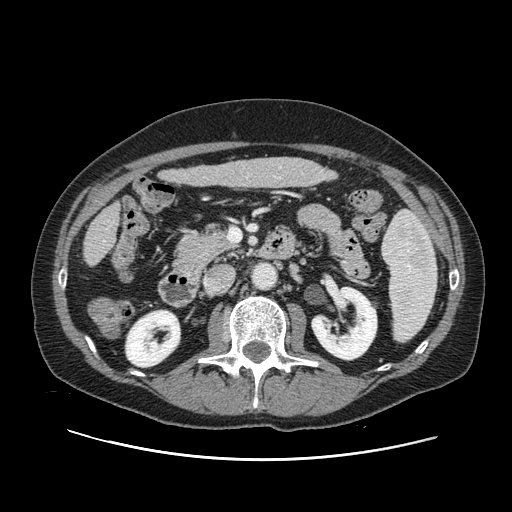
512x512, CT image
Segmented structures:
• pancreas: (x1=174, y1=225, x2=232, y2=283)